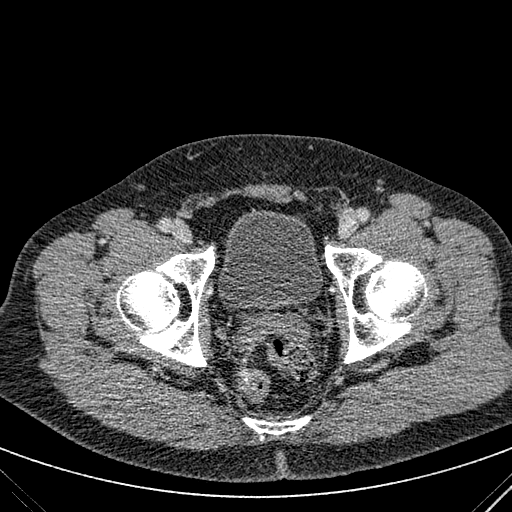 CT. 512x512 px. Annotated regions:
- urinary bladder: bbox=[217, 207, 323, 316]